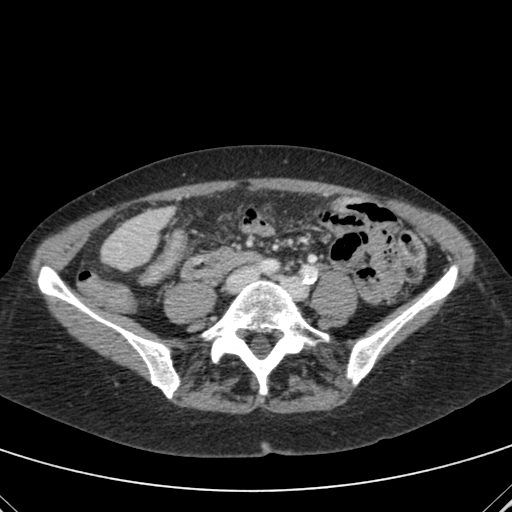

CT.

- liver: (left=102, top=207, right=174, bottom=268)